Image size 240x240.
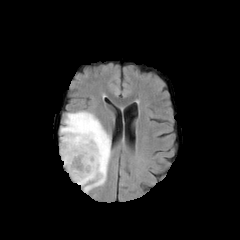
FLAIR magnetic resonance.
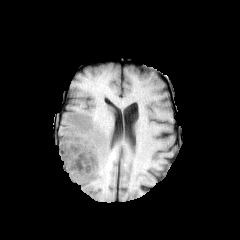
T1-weighted MR.
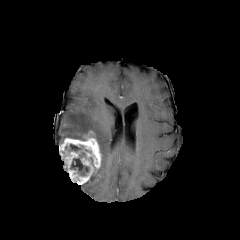
Post-contrast T1-weighted MR.
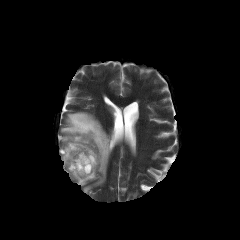
Same slice, T2-weighted magnetic resonance.
non-enhancing_tumor_core:
  - 71:159:89:173
enhancing_tumor:
  - 59:131:102:184
edema:
  - 60:111:110:192